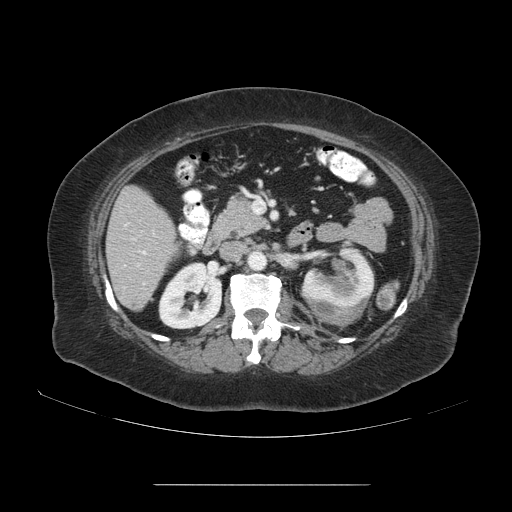 CT image
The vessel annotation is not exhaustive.
Hepatic vessel — (141, 252, 144, 253), (137, 264, 138, 265).